FLAIR magnetic resonance.
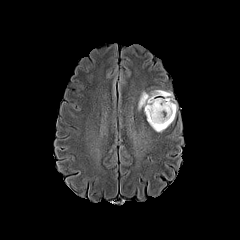
T1-weighted MR.
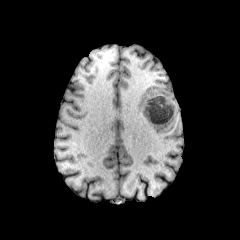
Post-contrast T1-weighted magnetic resonance.
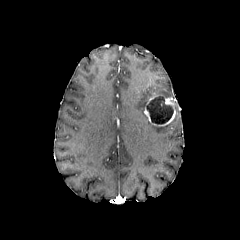
T2-weighted magnetic resonance.
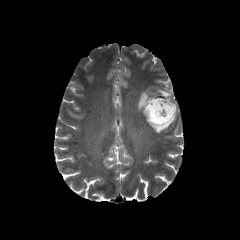
Head.
Non-enhancing tumor core: bounding box box=[146, 96, 173, 124].
Edema: bounding box box=[138, 90, 149, 110]; box=[153, 90, 173, 97]; box=[148, 121, 172, 131].
Enhancing tumor: bounding box box=[143, 92, 175, 127].